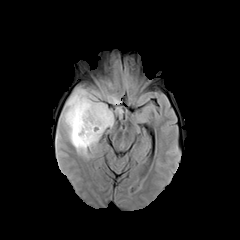
FLAIR MR image.
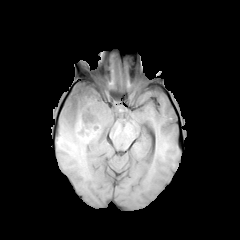
Same slice, T1-weighted MR image.
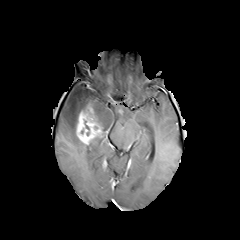
Post-contrast T1-weighted MRI of the same slice.
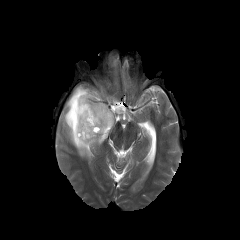
T2-weighted MR image.
240x240
{"enhancing_tumor": ["<bbox>76, 107, 103, 144</bbox>"], "edema": ["<bbox>107, 94, 121, 104</bbox>", "<bbox>58, 86, 114, 157</bbox>", "<bbox>55, 131, 62, 160</bbox>", "<bbox>114, 107, 123, 118</bbox>"]}